CT scan slice 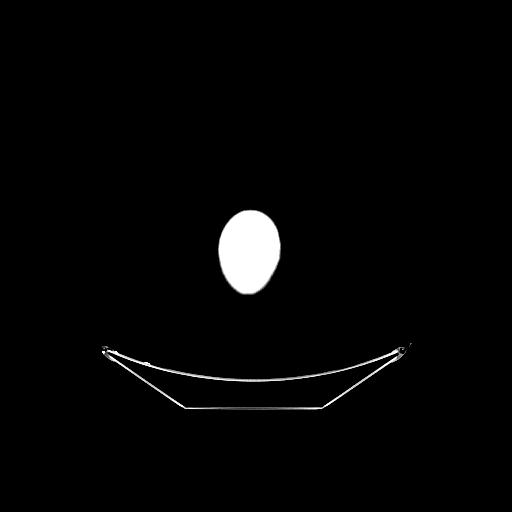

Bone: bounding box (x1=219, y1=210, x2=279, y2=293).